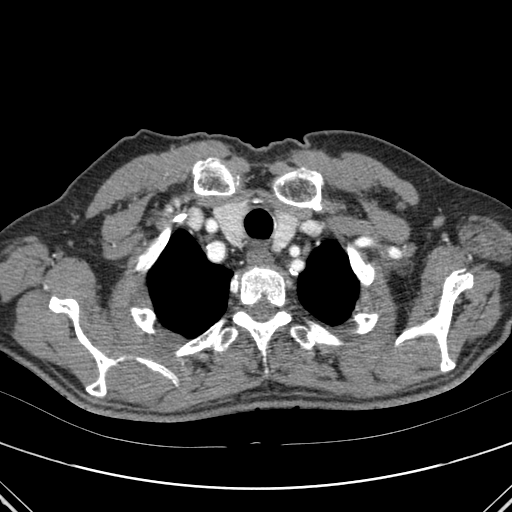

Thorax, CT scan slice, 512x512 px
bone: [233,310,291,361], [139,358,174,382], [130,308,155,332], [395,269,473,371], [137,213,187,270], [354,313,378,333], [193,159,235,195], [348,245,374,285], [175,320,237,356], [49,297,114,396], [274,171,322,210], [290,323,342,348], [231,267,289,306] | lung: [147,229,232,337], [297,239,359,325]